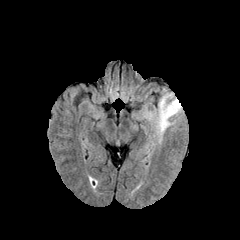
FLAIR MR image.
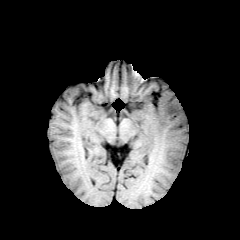
Same slice, T1-weighted MRI.
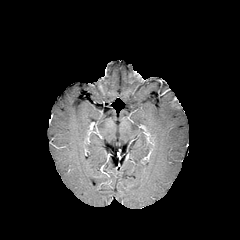
Post-contrast T1-weighted MRI of the same slice.
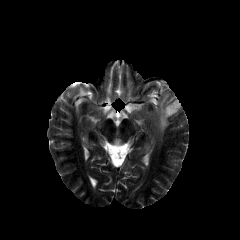
Same slice, T2-weighted MRI.
* enhancing tumor: {"x1": 170, "y1": 97, "x2": 182, "y2": 109}
* edema: {"x1": 136, "y1": 88, "x2": 183, "y2": 141}